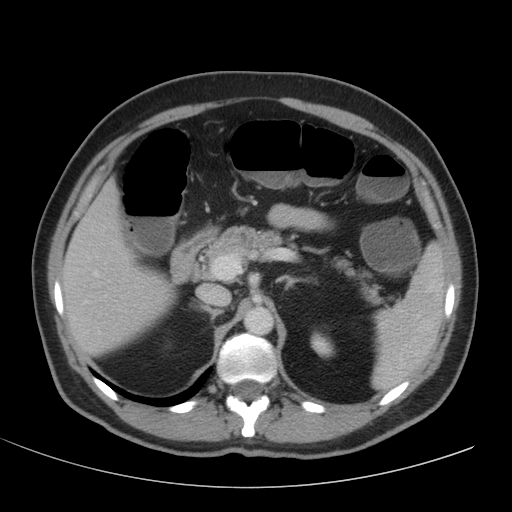 CT
{
  "liver": [
    "region(205, 286, 225, 305)",
    "region(60, 190, 167, 353)"
  ],
  "kidney": [
    "region(311, 334, 331, 355)"
  ]
}